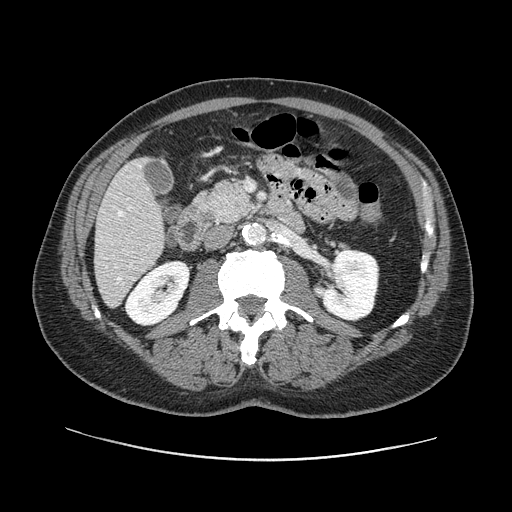

512x512. CT slice. • pancreas: (204, 178, 254, 224)